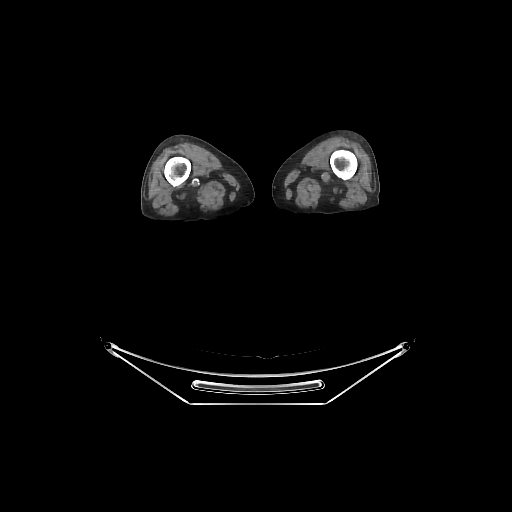

Computed tomography.
2 bone regions are located at box=[330, 150, 357, 179]; box=[164, 157, 190, 186].